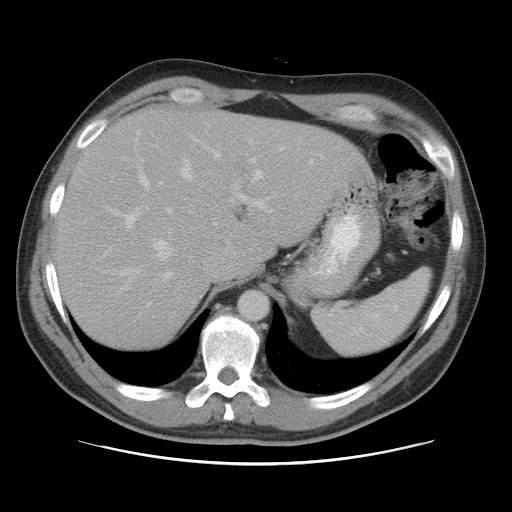
Computed tomography. Liver. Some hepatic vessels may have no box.
Hepatic vessel: bounding box {"x1": 235, "y1": 185, "x2": 236, "y2": 186}, {"x1": 139, "y1": 171, "x2": 148, "y2": 188}, {"x1": 236, "y1": 193, "x2": 248, "y2": 201}, {"x1": 153, "y1": 239, "x2": 172, "y2": 259}, {"x1": 252, "y1": 170, "x2": 262, "y2": 180}, {"x1": 148, "y1": 303, "x2": 149, "y2": 304}, {"x1": 140, "y1": 159, "x2": 142, "y2": 160}, {"x1": 124, "y1": 209, "x2": 138, "y2": 228}, {"x1": 251, "y1": 157, "x2": 256, "y2": 162}, {"x1": 250, "y1": 140, "x2": 252, "y2": 142}, {"x1": 180, "y1": 158, "x2": 192, "y2": 179}, {"x1": 278, "y1": 147, "x2": 284, "y2": 150}, {"x1": 167, "y1": 207, "x2": 171, "y2": 212}, {"x1": 249, "y1": 200, "x2": 271, "y2": 211}.